Slice index 100 | Brain
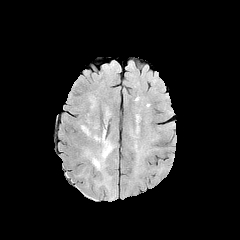
FLAIR MR.
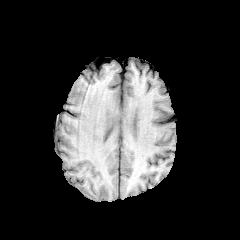
T1-weighted MR of the same slice.
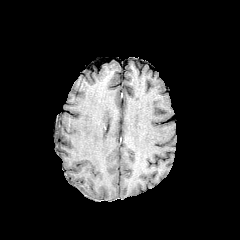
Post-contrast T1-weighted MR image of the same slice.
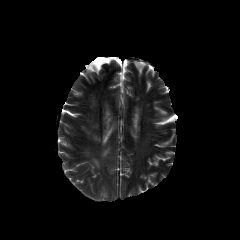
T2-weighted magnetic resonance.
2 edema regions appear at box=[104, 109, 110, 123]; box=[102, 129, 112, 156].